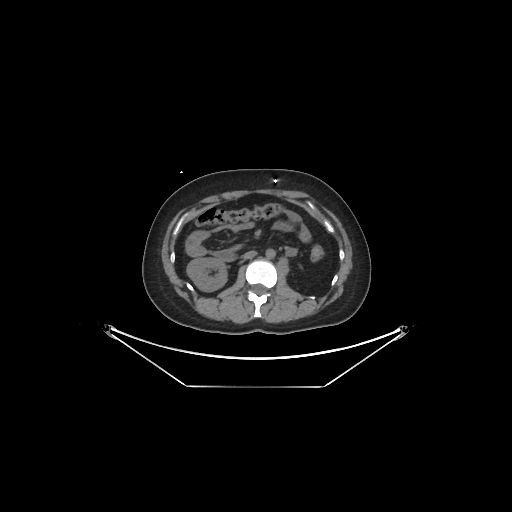 Abdomen, Computed tomography

kidney: box(187, 258, 226, 291)